FLAIR MR image.
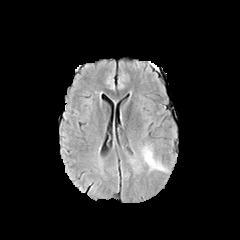
T1-weighted MRI.
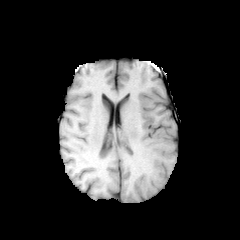
Post-contrast T1-weighted MRI.
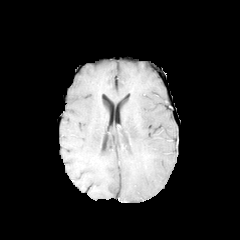
T2-weighted magnetic resonance.
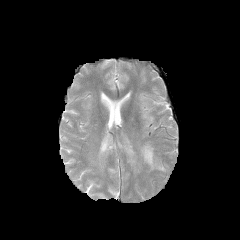
Head.
Edema — [140, 143, 169, 172].